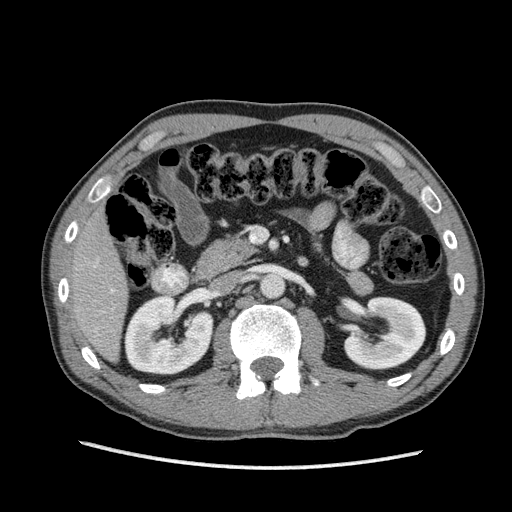
CT scan slice, 512x512

2 kidney regions are bounded by 345,298,424,368; 126,296,211,373. The liver lies within 63,206,128,362.